CT slice

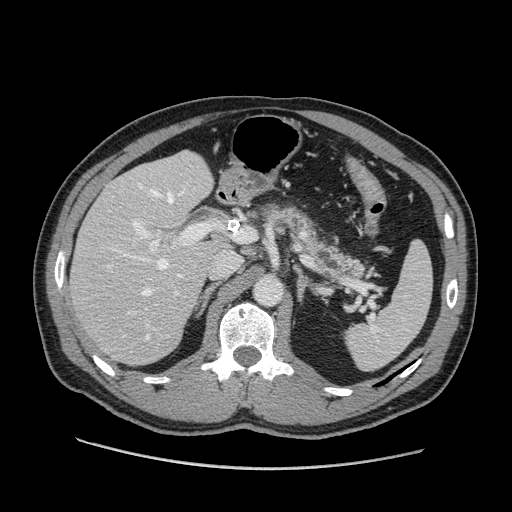

<segmentation>
  <pancreas>257 201 368 282</pancreas>
</segmentation>